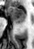
34x49; MR image; Hippocampus

The anterior hippocampus lies within (7,6,26,20). The posterior hippocampus appears at (14,21,24,23).